Image width 240 mm, Brain
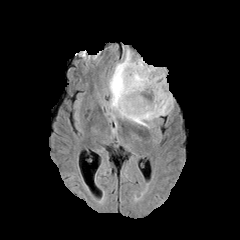
FLAIR MR image.
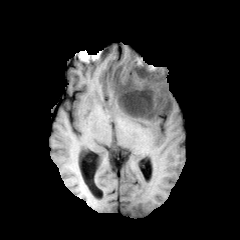
Same slice, T1-weighted magnetic resonance.
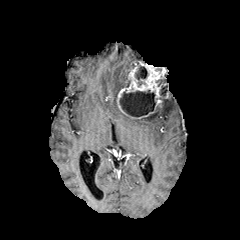
Post-contrast T1-weighted magnetic resonance.
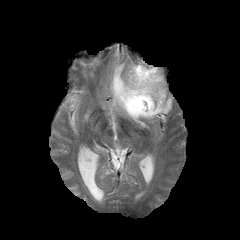
T2-weighted MRI.
non-enhancing tumor core: bbox(135, 66, 147, 80); bbox(160, 86, 166, 96); bbox(119, 90, 155, 116) | edema: bbox(118, 94, 172, 128); bbox(108, 50, 135, 113) | enhancing tumor: bbox(116, 61, 169, 119)